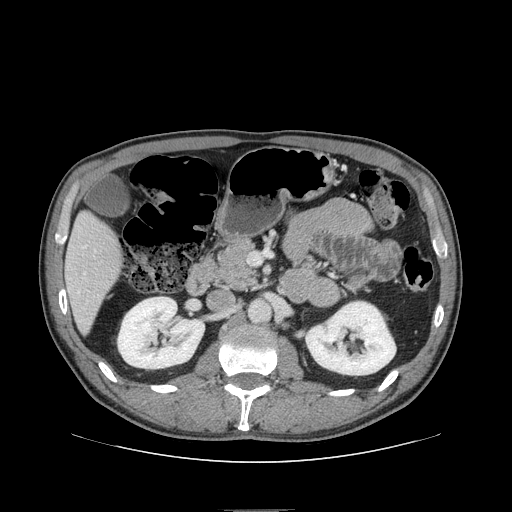

CT scan slice
pancreas: left=216, top=242, right=257, bottom=287